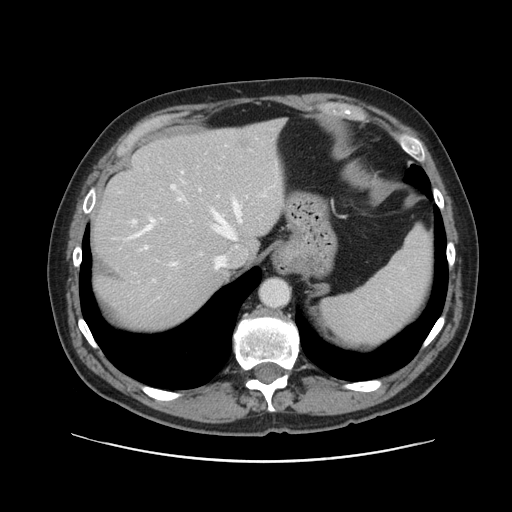

Abdomen; CT slice
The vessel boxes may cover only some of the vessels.
Hepatic vessel = <bbox>129, 219, 154, 238</bbox>, <bbox>215, 256, 225, 267</bbox>, <bbox>178, 195, 184, 200</bbox>, <bbox>143, 245, 147, 248</bbox>, <bbox>233, 201, 241, 221</bbox>, <bbox>212, 210, 234, 238</bbox>, <bbox>170, 263, 176, 264</bbox>, <bbox>133, 220, 135, 222</bbox>, <bbox>171, 184, 176, 189</bbox>.
Liver tumor = <bbox>239, 138, 249, 148</bbox>.